FLAIR MRI.
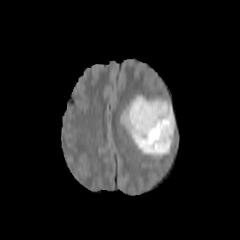
T1-weighted MRI.
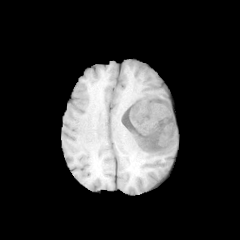
Post-contrast T1-weighted MR.
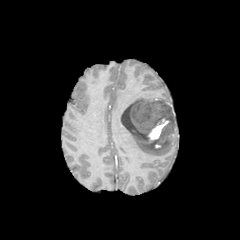
T2-weighted MRI.
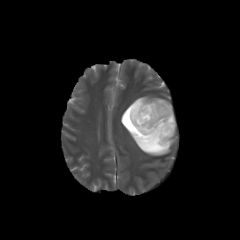
Head; 240x240 px
* enhancing tumor: left=147, top=117, right=169, bottom=142
* non-enhancing tumor core: left=121, top=98, right=175, bottom=149
* edema: left=122, top=95, right=168, bottom=115; left=120, top=117, right=172, bottom=156